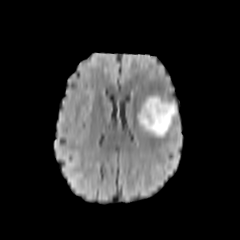
FLAIR magnetic resonance.
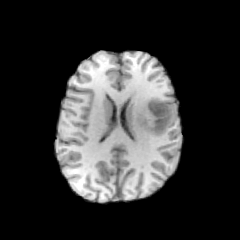
T1-weighted magnetic resonance.
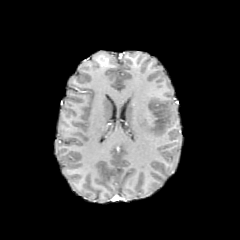
Post-contrast T1-weighted MR of the same slice.
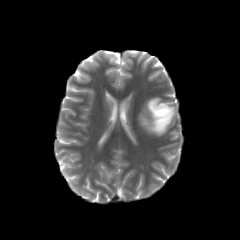
Same slice, T2-weighted MR image.
Brain
The non-enhancing tumor core lies within bbox=[148, 98, 175, 132]. The edema lies within bbox=[137, 95, 168, 137].